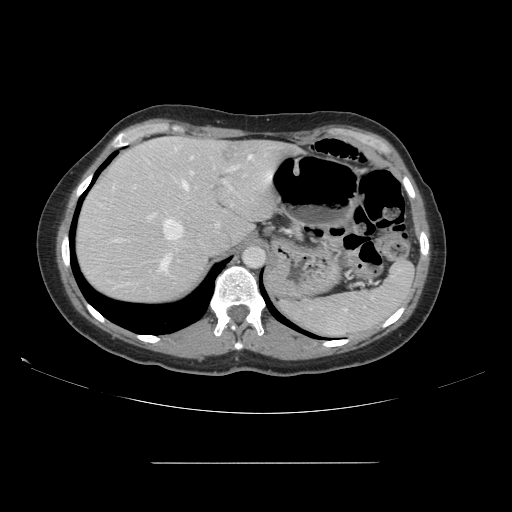

Abdomen | CT
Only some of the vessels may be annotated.
The principal 15 hepatic vessel regions (of 17) appear at region(182, 180, 188, 189); region(111, 239, 122, 241); region(244, 174, 246, 176); region(249, 155, 252, 158); region(134, 185, 136, 187); region(229, 165, 240, 170); region(160, 255, 170, 274); region(163, 218, 183, 239); region(148, 213, 155, 218); region(174, 146, 179, 150); region(113, 184, 114, 188); region(224, 181, 232, 190); region(96, 202, 101, 206); region(191, 156, 192, 158); region(124, 283, 129, 284). The liver tumor lies within region(222, 145, 238, 162).